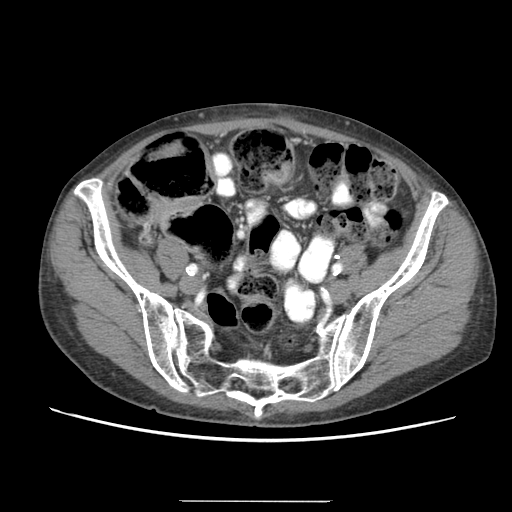

CT scan slice
Colon tumor — (265, 162, 290, 183).